512x512 px | Image width 386 mm | Liver | CT

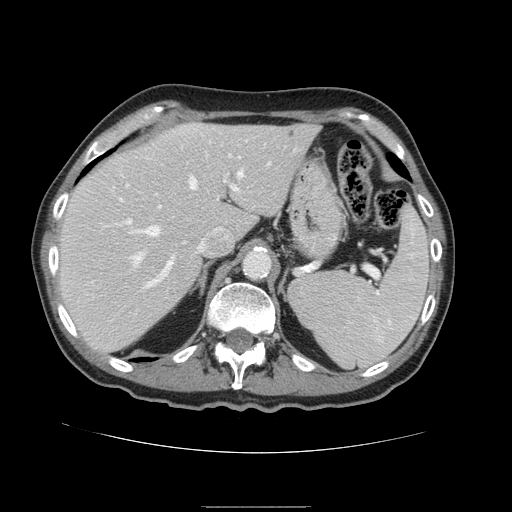
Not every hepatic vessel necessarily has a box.
15 hepatic vessel regions appear at (189, 177, 196, 188), (125, 219, 131, 223), (231, 212, 233, 213), (135, 226, 159, 235), (237, 225, 238, 226), (127, 184, 128, 185), (238, 171, 242, 176), (120, 198, 121, 199), (212, 212, 214, 213), (238, 220, 241, 224), (145, 259, 172, 286), (132, 253, 143, 264), (232, 186, 238, 190), (159, 205, 160, 206), (195, 212, 232, 254).